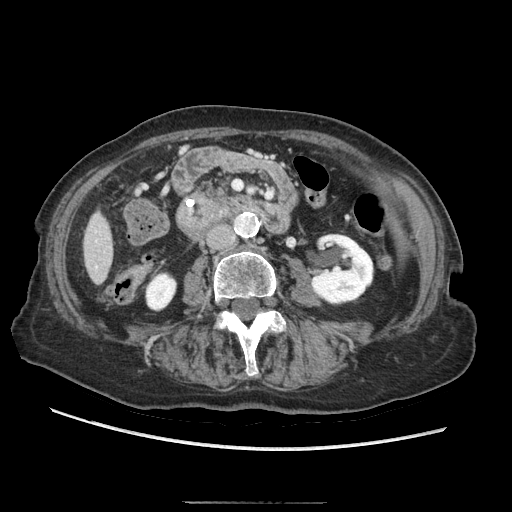

Abdomen; 512x512 px; CT image
{
  "pancreas": [
    "201, 180, 228, 201"
  ]
}